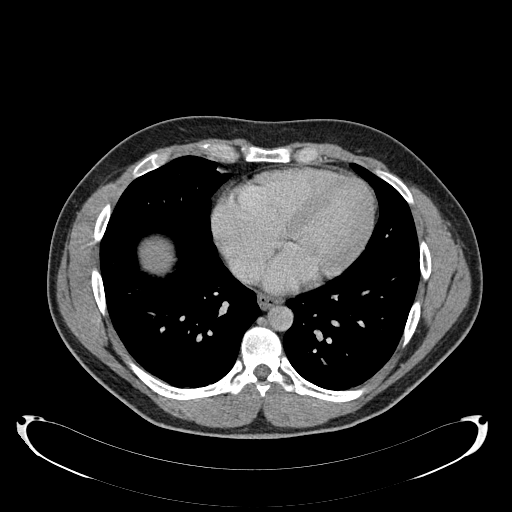
CT | Image size 512x512
liver:
  - 143:242:170:270